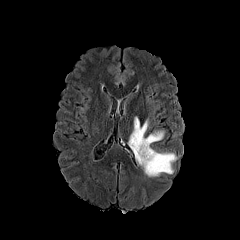
FLAIR magnetic resonance.
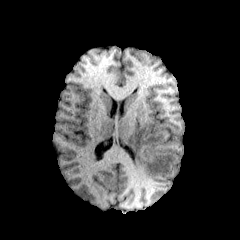
T1-weighted MR image.
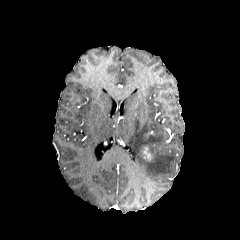
Post-contrast T1-weighted MRI of the same slice.
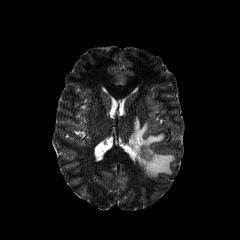
T2-weighted MR image.
240x240. Brain.
edema: <box>127,117,175,176</box> | enhancing tumor: <box>142,147,152,160</box>